FLAIR magnetic resonance.
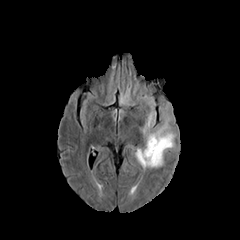
T1-weighted MRI.
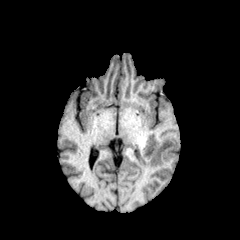
Post-contrast T1-weighted MR image.
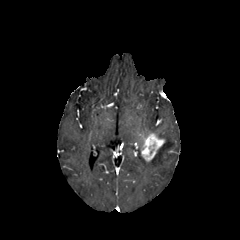
T2-weighted MR.
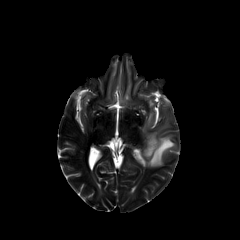
Brain.
Enhancing tumor at <box>139,132,164,161</box>.
Edema at <box>137,132,174,167</box>.